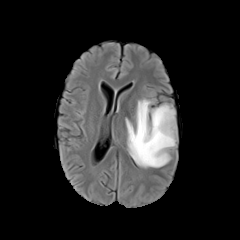
FLAIR MRI.
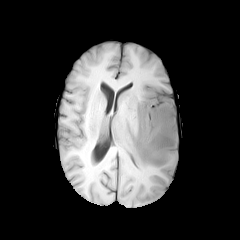
T1-weighted MR.
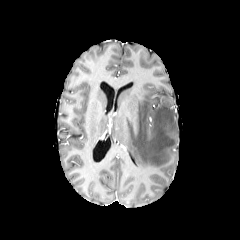
Post-contrast T1-weighted magnetic resonance of the same slice.
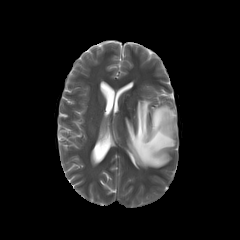
T2-weighted magnetic resonance.
Edema = <box>125,90,178,168</box>.